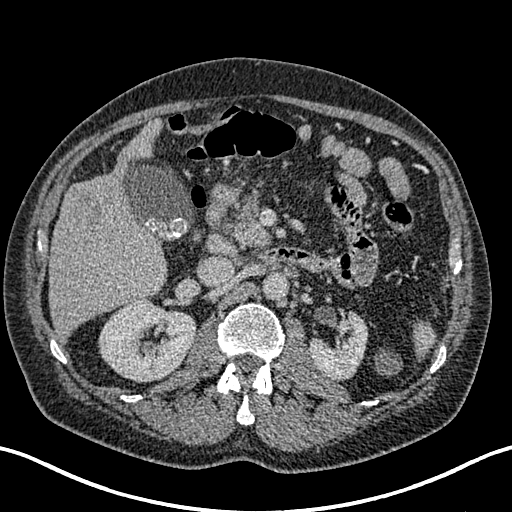
CT. Liver.
The liver lesion is located at (left=70, top=187, right=102, bottom=222). 2 kidney regions are bounded by (left=310, top=313, right=367, bottom=379), (left=100, top=300, right=195, bottom=381). The liver is located at (left=48, top=120, right=167, bottom=340).